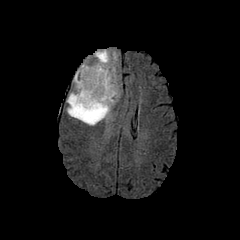
FLAIR MR.
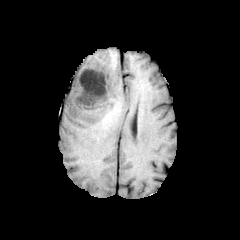
Same slice, T1-weighted MRI.
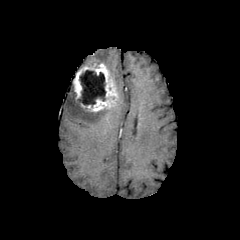
Post-contrast T1-weighted MR image of the same slice.
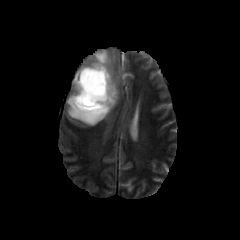
T2-weighted MR.
edema: box(66, 86, 111, 126); box(91, 49, 119, 97) | enhancing tumor: box(73, 59, 117, 112) | non-enhancing tumor core: box(76, 70, 105, 107)